Slice 50/79; Image width 374 mm; Image size 512x512; CT image

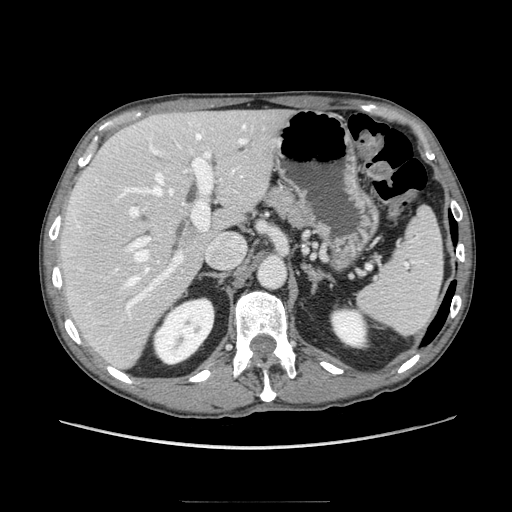
{
  "pancreas": [
    "box=[261, 188, 310, 228]"
  ]
}